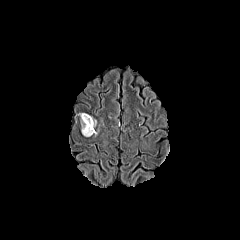
FLAIR magnetic resonance.
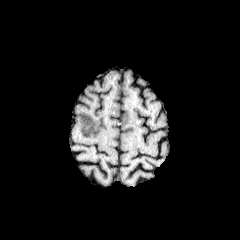
Same slice, T1-weighted MRI.
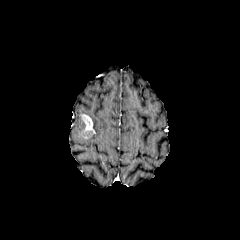
Post-contrast T1-weighted MR image.
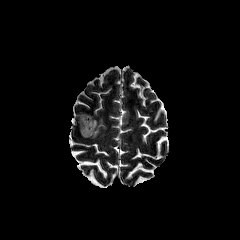
T2-weighted magnetic resonance of the same slice.
Head
Edema: <bbox>86, 114, 97, 129</bbox>.
Non-enhancing tumor core: <bbox>79, 123, 94, 137</bbox>.
Enhancing tumor: <bbox>83, 114, 95, 133</bbox>.